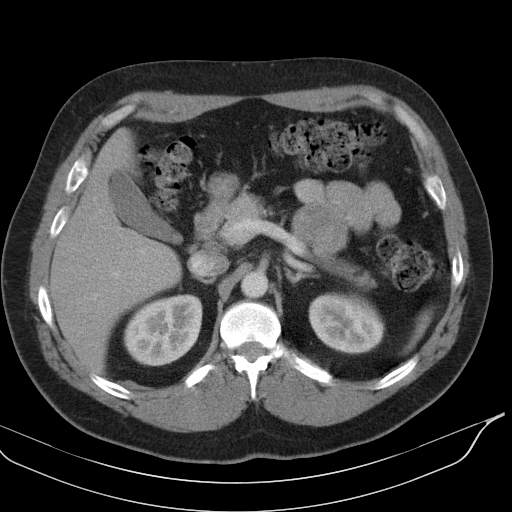
CT scan slice
The spleen appears at 408:308:428:346.